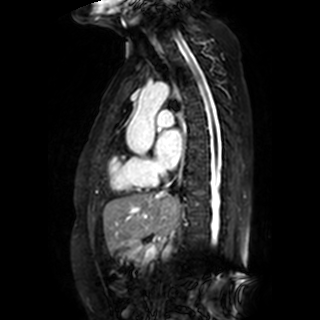
Heart; MR
Segmented structures:
- left atrium: [155,130,182,169]